Field of view 200 mm wide, 3.60 mm slice spacing
T2-weighted MRI.
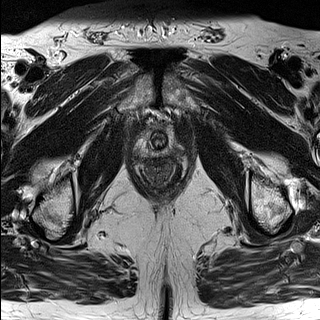
ADC MRI.
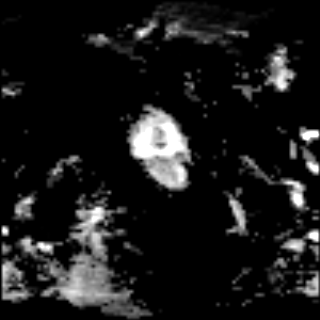
• prostate peripheral zone: box(132, 127, 183, 157)
• prostate transition zone: box(135, 123, 169, 149)